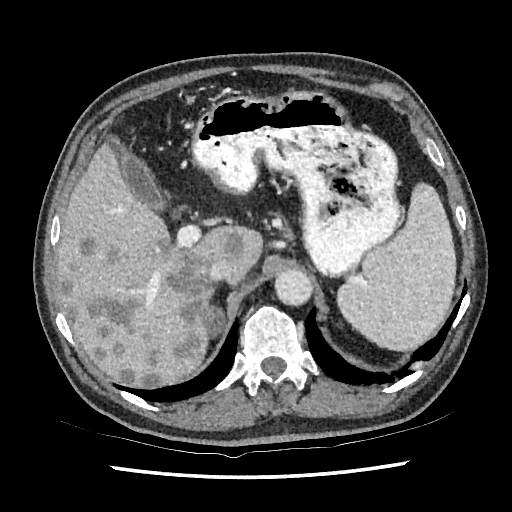 CT
Focal liver lesion: bounding box [x1=93, y1=347, x2=109, y2=361], [x1=147, y1=348, x2=161, y2=366], [x1=143, y1=373, x2=160, y2=385], [x1=166, y1=251, x2=212, y2=325], [x1=60, y1=278, x2=73, y2=294], [x1=77, y1=237, x2=96, y2=256], [x1=105, y1=248, x2=120, y2=265], [x1=119, y1=368, x2=134, y2=383], [x1=173, y1=332, x2=198, y2=358], [x1=112, y1=342, x2=124, y2=355], [x1=99, y1=326, x2=110, y2=339], [x1=85, y1=294, x2=143, y2=328], [x1=224, y1=234, x2=243, y2=256], [x1=64, y1=305, x2=77, y2=323].
Liver: bounding box [x1=56, y1=138, x2=261, y2=385].